Slice 74 of 109 | Heart | Magnetic resonance 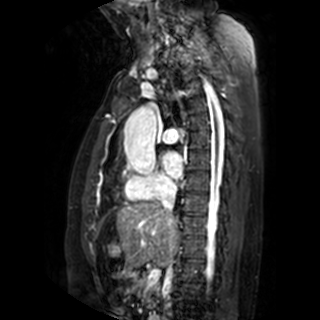
{
  "left_atrium": [
    "bbox=[164, 153, 182, 178]"
  ]
}